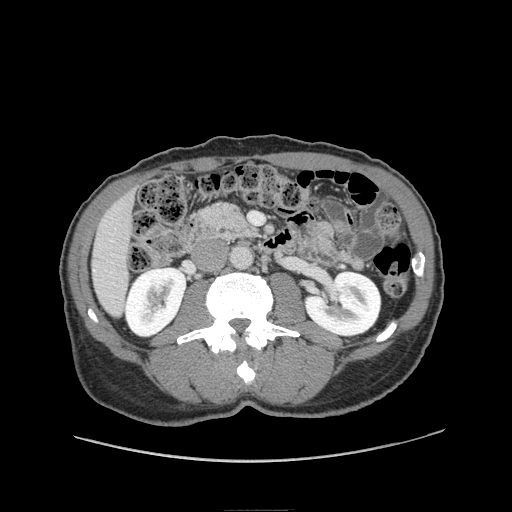 Computed tomography. Findings:
* pancreas: x1=201, y1=203, x2=256, y2=240